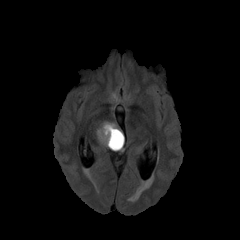
FLAIR MRI.
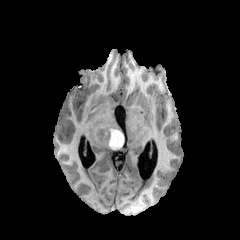
T1-weighted MR.
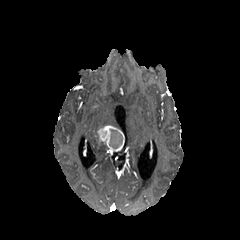
Post-contrast T1-weighted MRI.
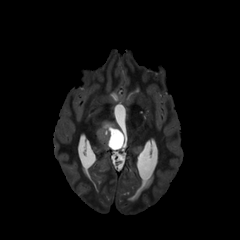
T2-weighted MR image.
Brain
enhancing_tumor:
  - (97, 125, 124, 151)
edema:
  - (99, 121, 123, 132)
  - (94, 131, 105, 146)
non-enhancing_tumor_core:
  - (108, 128, 123, 149)